FLAIR MR.
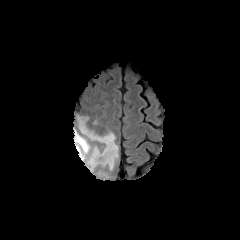
T1-weighted MR.
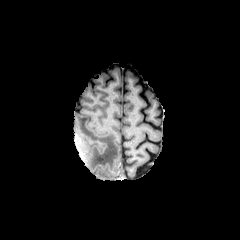
Post-contrast T1-weighted MR image.
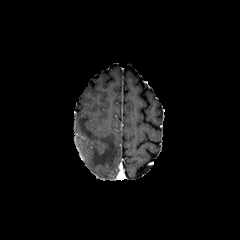
T2-weighted MR.
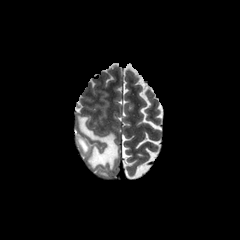
<segmentation>
  <non-enhancing_tumor_core>76 137 85 147</non-enhancing_tumor_core>
  <edema>77 116 118 168</edema>
</segmentation>